Brain; Field of view 240 mm wide, 1.00 mm slice spacing; Image size 240x240
FLAIR magnetic resonance.
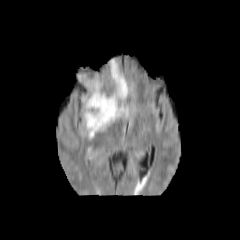
T1-weighted MR.
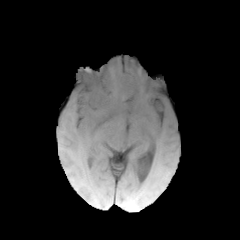
Post-contrast T1-weighted magnetic resonance.
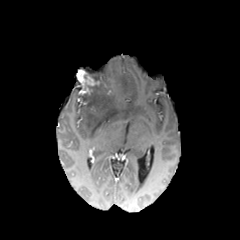
T2-weighted MR image.
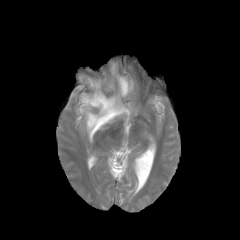
The enhancing tumor lies within <bbox>77, 69, 95, 95</bbox>. The non-enhancing tumor core is located at <bbox>76, 68, 114, 112</bbox>. The edema lies within <bbox>79, 61, 135, 138</bbox>.